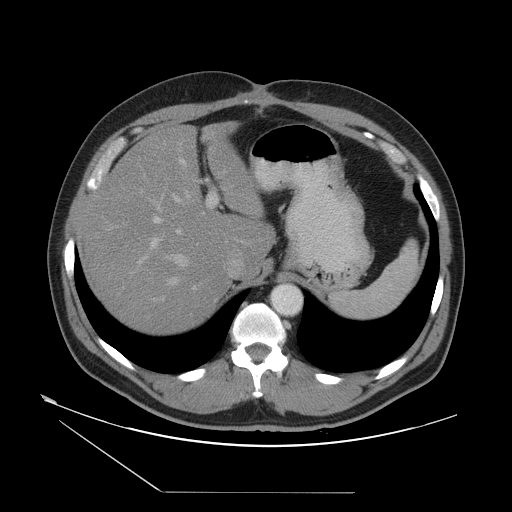

CT scan slice

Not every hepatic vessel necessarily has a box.
hepatic vessel: bbox(172, 195, 179, 202); bbox(168, 278, 178, 285); bbox(176, 229, 180, 234); bbox(161, 297, 163, 300); bbox(153, 217, 160, 223); bbox(192, 287, 194, 289); bbox(140, 191, 141, 193); bbox(167, 255, 186, 266); bbox(186, 193, 188, 197); bbox(138, 256, 146, 263); bbox(180, 160, 184, 165); bbox(157, 203, 160, 211); bbox(150, 238, 158, 248)